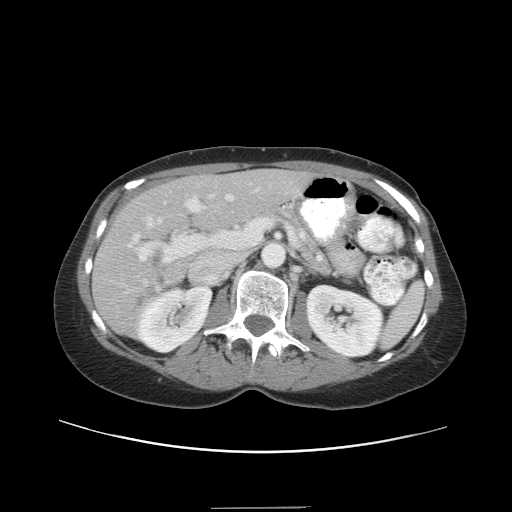 CT slice
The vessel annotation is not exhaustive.
{"hepatic_vessel": [{"x1": 254, "y1": 188, "x2": 258, "y2": 191}, {"x1": 226, "y1": 194, "x2": 233, "y2": 200}, {"x1": 208, "y1": 194, "x2": 213, "y2": 198}, {"x1": 147, "y1": 217, "x2": 152, "y2": 226}, {"x1": 128, "y1": 244, "x2": 131, "y2": 246}, {"x1": 132, "y1": 233, "x2": 139, "y2": 240}, {"x1": 144, "y1": 281, "x2": 147, "y2": 285}, {"x1": 184, "y1": 197, "x2": 200, "y2": 210}, {"x1": 158, "y1": 218, "x2": 161, "y2": 223}, {"x1": 164, "y1": 201, "x2": 166, "y2": 203}], "liver_tumor": [{"x1": 152, "y1": 255, "x2": 160, "y2": 273}]}